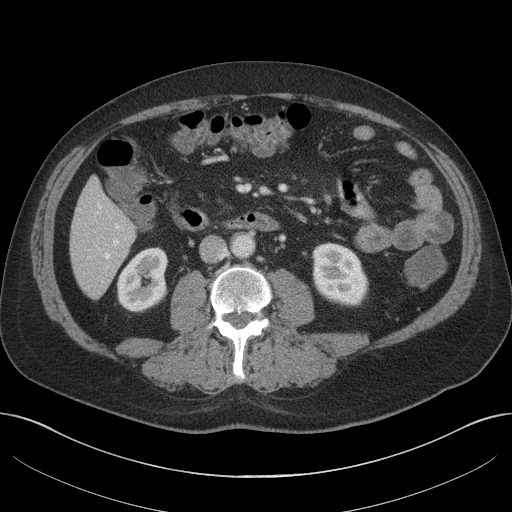 Image size 512x512, Computed tomography
The liver appears at [x1=70, y1=179, x2=134, y2=296]. 2 kidney regions are located at [x1=118, y1=249, x2=166, y2=310], [x1=314, y1=244, x2=365, y2=303].